Head
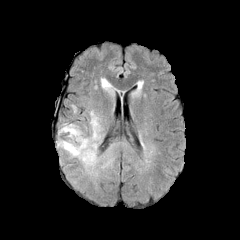
FLAIR MR.
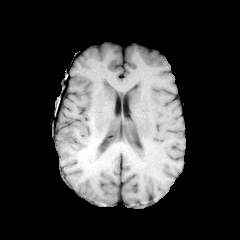
T1-weighted magnetic resonance.
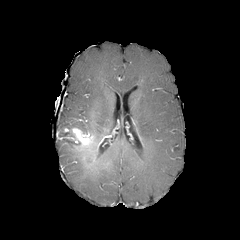
Same slice, post-contrast T1-weighted MRI.
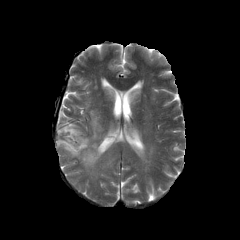
T2-weighted magnetic resonance of the same slice.
Non-enhancing tumor core: bounding box x1=57 y1=123 x2=79 y2=145, x1=79 y1=135 x2=101 y2=167.
Enhancing tumor: bounding box x1=63 y1=127 x2=93 y2=148.
Edema: bounding box x1=56 y1=141 x2=113 y2=176, x1=100 y1=77 x2=116 y2=97, x1=59 y1=105 x2=103 y2=141.